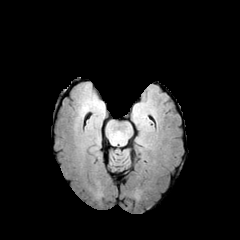
FLAIR MR.
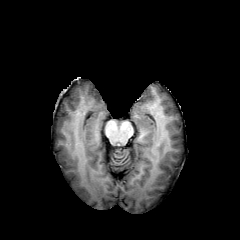
T1-weighted MR.
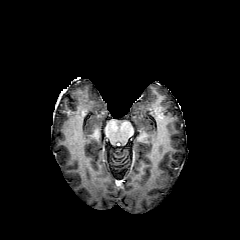
Post-contrast T1-weighted MRI.
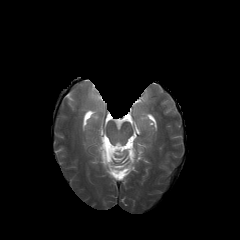
T2-weighted MRI of the same slice.
{
  "edema": [
    "x1=92, y1=102, x2=103, y2=115"
  ]
}